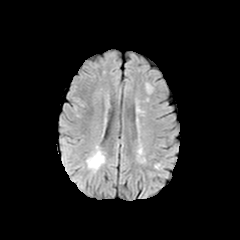
FLAIR MR image.
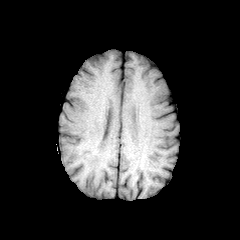
T1-weighted MR image of the same slice.
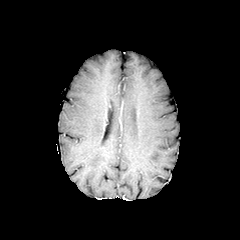
Post-contrast T1-weighted MR of the same slice.
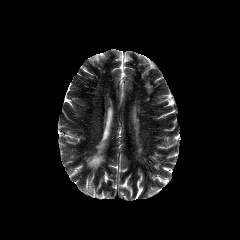
T2-weighted magnetic resonance of the same slice.
The edema is at [x1=87, y1=153, x2=103, y2=169].